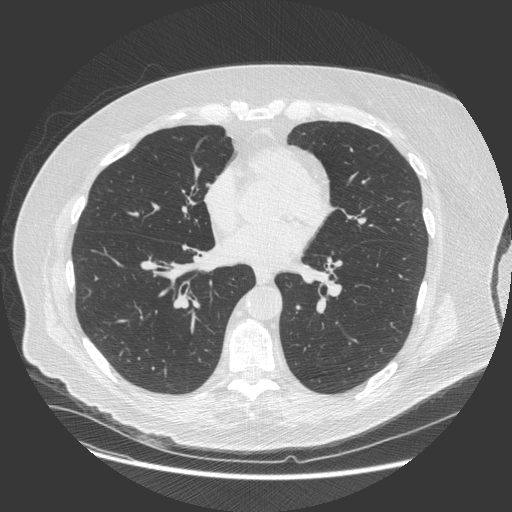 Computed tomography | Chest

Lung tumor at {"x1": 107, "y1": 265, "x2": 120, "y2": 277}.